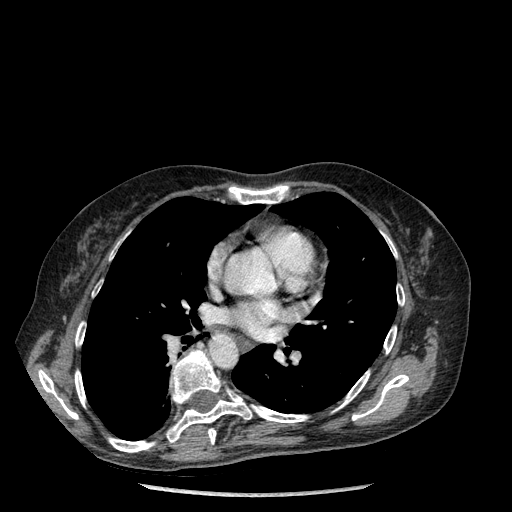 CT scan slice, Thorax
Bone — <box>352,374,408,420</box>, <box>334,370,369,411</box>, <box>109,234,126,260</box>, <box>396,284,404,305</box>, <box>207,428,216,444</box>, <box>228,185,288,204</box>, <box>38,369,78,419</box>, <box>74,370,85,407</box>, <box>381,232,397,257</box>, <box>166,349,308,442</box>, <box>384,326,396,354</box>, <box>108,438,155,452</box>, <box>75,321,85,346</box>.
Lung — <box>232,192,396,413</box>, <box>81,197,261,440</box>.